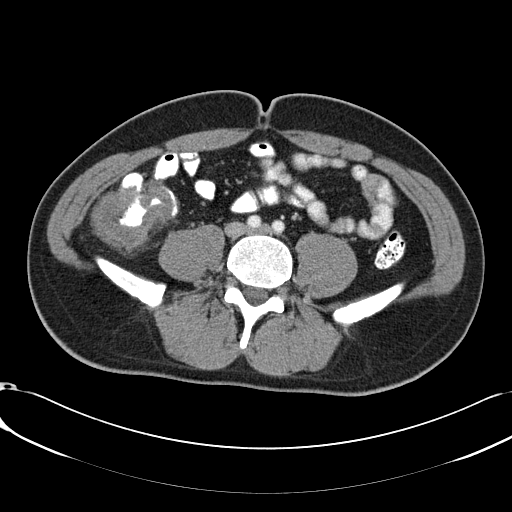 CT

Findings:
- colon tumor: 89:182:170:248